CT image, Image width 387 mm

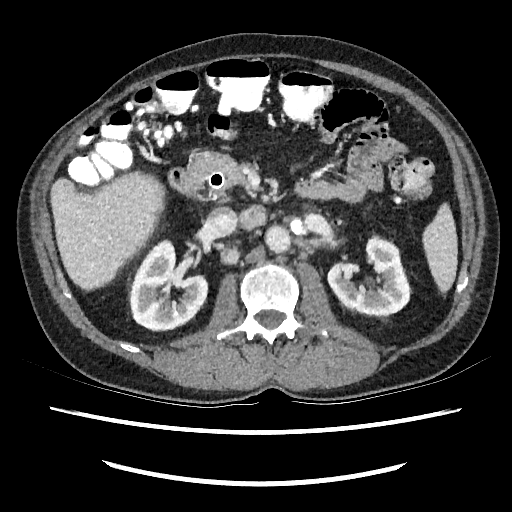 Annotated regions:
- kidney: {"x1": 328, "y1": 239, "x2": 408, "y2": 314}, {"x1": 131, "y1": 242, "x2": 207, "y2": 329}
- liver: {"x1": 51, "y1": 173, "x2": 160, "y2": 287}